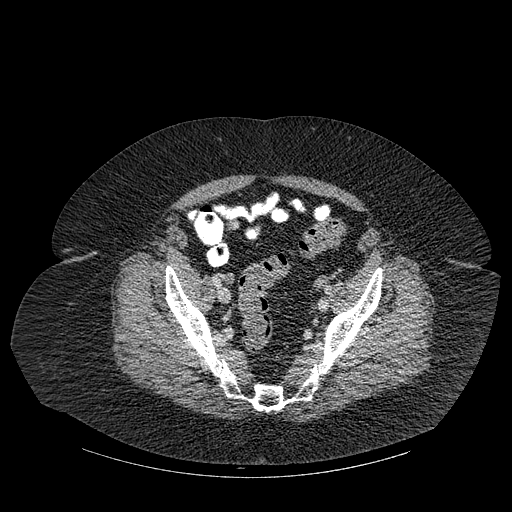 512x512 | CT scan slice
Segmented structures:
• bone: rect(165, 266, 382, 411); rect(221, 248, 228, 261)